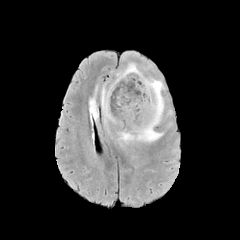
FLAIR MR.
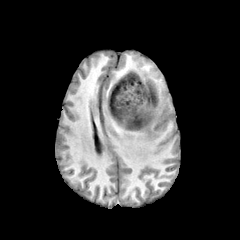
T1-weighted MR image.
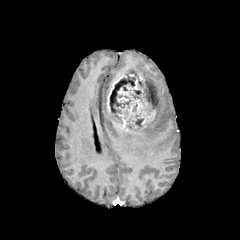
Post-contrast T1-weighted MR of the same slice.
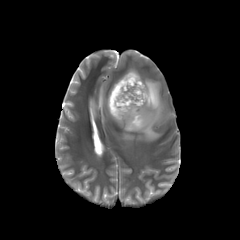
Same slice, T2-weighted MR.
Enhancing tumor at [107,83,115,112], [142,111,155,124], [128,99,143,117].
Non-enhancing tumor core at [109,74,155,130].
Edema at [101,63,164,142], [89,97,98,125].